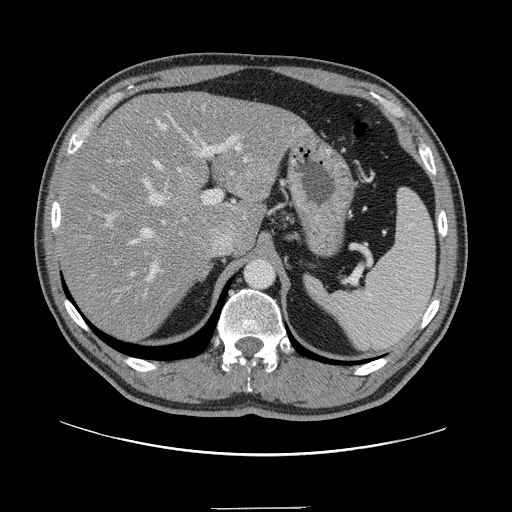
Image size 512x512, CT scan slice
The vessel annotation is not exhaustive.
* liver tumor: (x1=232, y1=170, x2=275, y2=197)
* hepatic vessel (largest 15 of 17): (x1=244, y1=159, x2=246, y2=161), (x1=199, y1=135, x2=240, y2=156), (x1=129, y1=229, x2=152, y2=244), (x1=129, y1=272, x2=133, y2=276), (x1=106, y1=215, x2=112, y2=226), (x1=231, y1=173, x2=232, y2=174), (x1=93, y1=186, x2=96, y2=190), (x1=203, y1=190, x2=222, y2=204), (x1=144, y1=181, x2=163, y2=205), (x1=179, y1=168, x2=180, y2=171), (x1=194, y1=131, x2=197, y2=135), (x1=146, y1=265, x2=161, y2=281), (x1=157, y1=121, x2=166, y2=130), (x1=104, y1=196, x2=106, y2=197), (x1=153, y1=161, x2=161, y2=168)